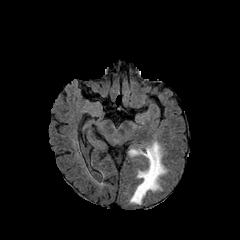
FLAIR MRI.
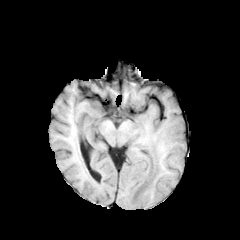
Same slice, T1-weighted MRI.
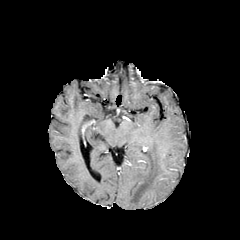
Post-contrast T1-weighted magnetic resonance of the same slice.
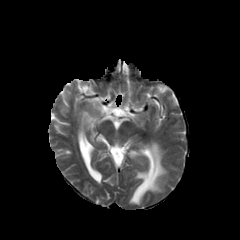
Same slice, T2-weighted MRI.
Head, Image size 240x240
Edema — region(129, 141, 167, 204).